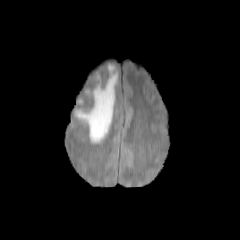
FLAIR MRI.
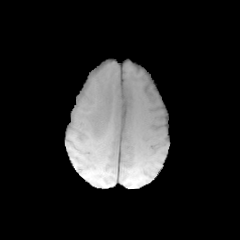
T1-weighted MR of the same slice.
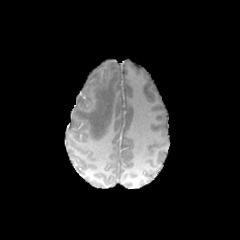
Same slice, post-contrast T1-weighted MR.
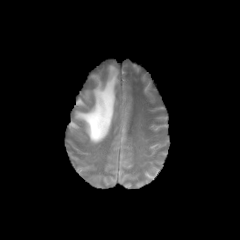
T2-weighted magnetic resonance.
Brain
Segmented structures:
* edema: {"x1": 74, "y1": 64, "x2": 117, "y2": 143}